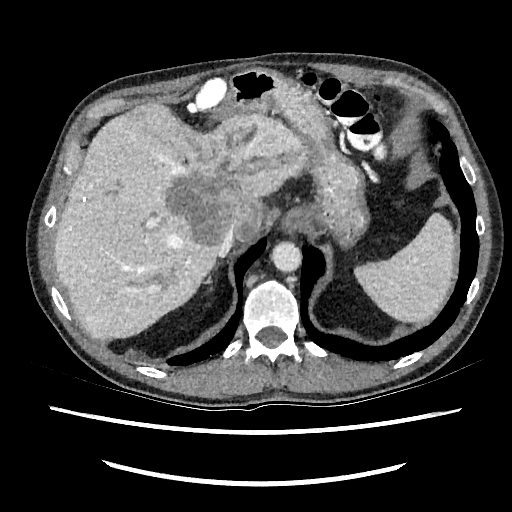

512x512 px; CT scan slice; Liver
liver: rect(53, 100, 307, 339) | focal liver lesion: rect(164, 175, 260, 244); rect(196, 156, 204, 162)